Abdomen, CT scan slice, Field of view 400 mm wide, 0.80 mm slice spacing
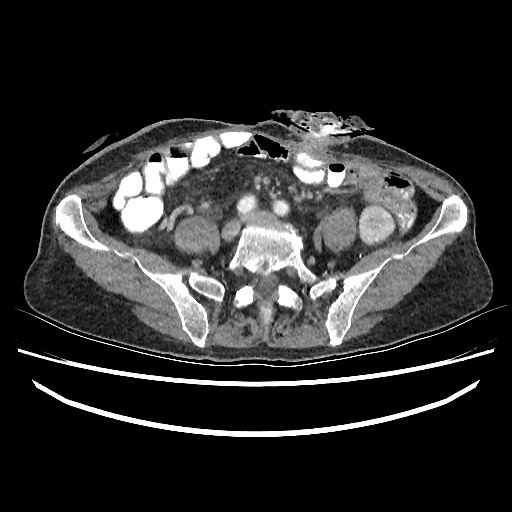

Kidney: <bbox>359, 206, 394, 243</bbox>, <bbox>392, 254, 404, 258</bbox>.